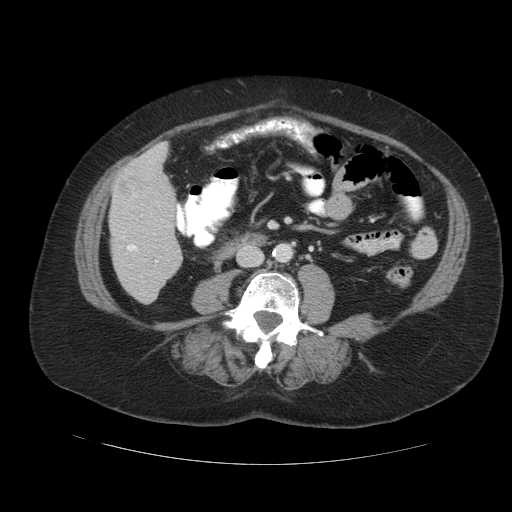 CT slice. 512x512. Abdomen. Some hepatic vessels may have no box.
The liver tumor appears at (118,166,150,197). The hepatic vessel is located at (128,245,135,250).